CT. Abdomen.
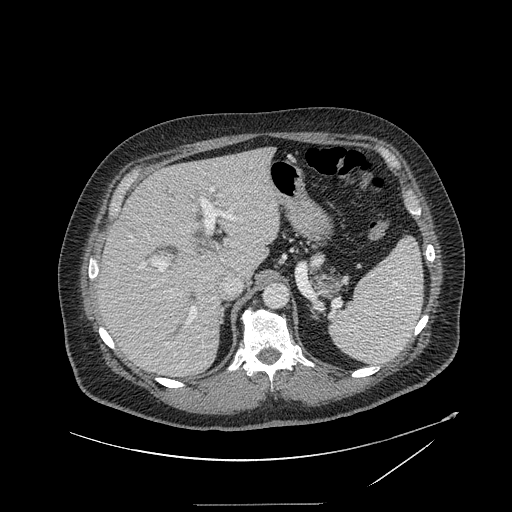

pancreas: <box>314,274,337,290</box>